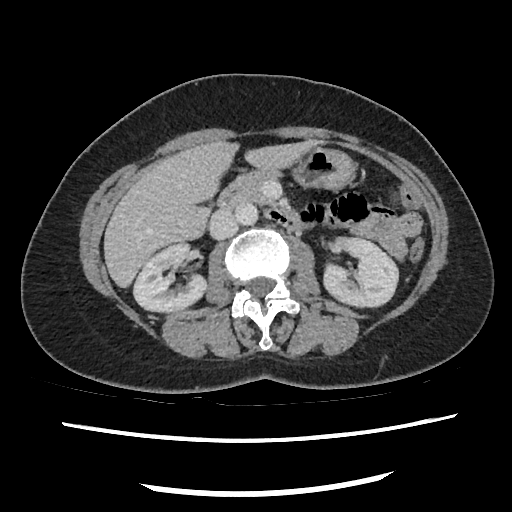
CT image.

pancreas:
  - [219,169,277,208]